FLAIR MRI.
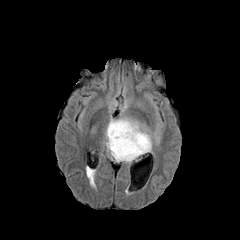
T1-weighted MRI.
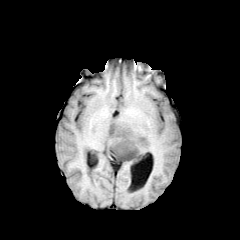
Post-contrast T1-weighted MR.
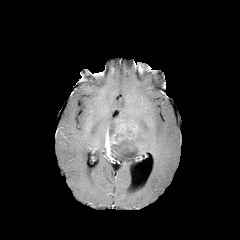
T2-weighted MR.
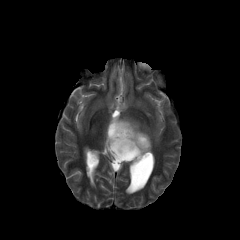
Image size 240x240
Findings:
- enhancing tumor: 105 120 144 153, 136 142 150 155
- edema: 104 98 153 153, 117 87 127 95, 110 154 138 165
- non-enhancing tumor core: 109 122 115 135, 111 133 147 159